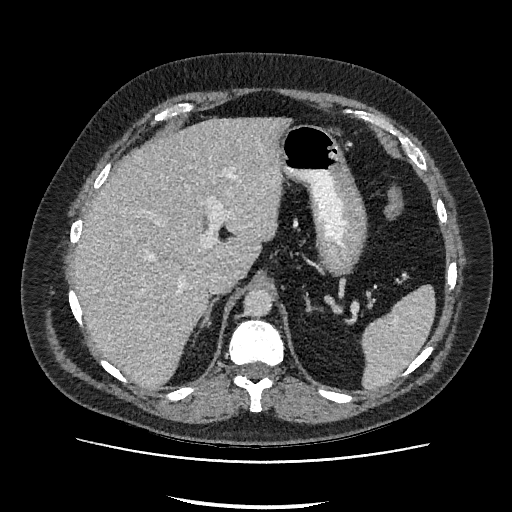

CT. The liver is bounded by {"x1": 76, "y1": 118, "x2": 288, "y2": 387}.